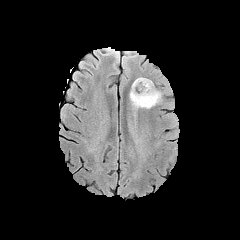
FLAIR MR.
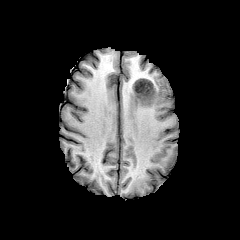
T1-weighted MR.
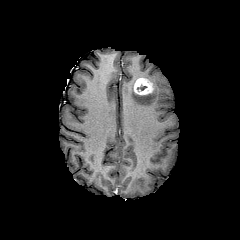
Post-contrast T1-weighted magnetic resonance.
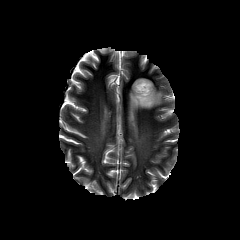
Same slice, T2-weighted MR image.
enhancing tumor: (134, 78, 153, 94) | edema: (129, 80, 162, 110)